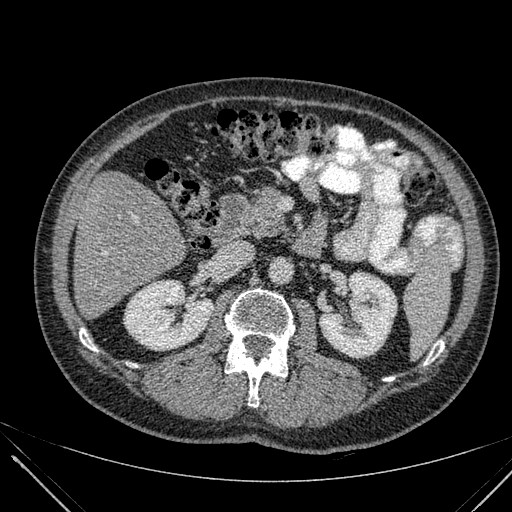
Image size 512x512 | CT
Kidney — box=[124, 280, 213, 349]; box=[320, 273, 396, 357].
Liver — box=[73, 171, 188, 319].